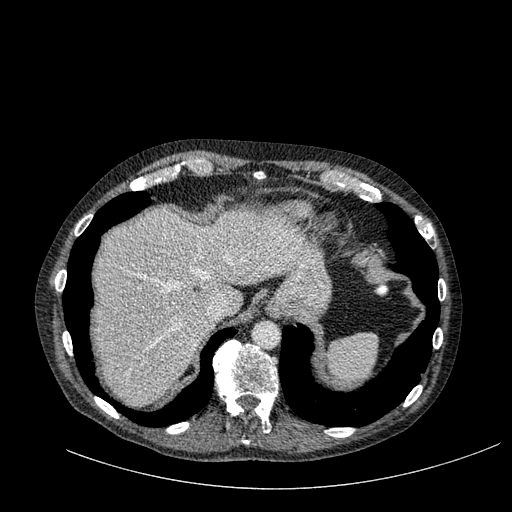
512x512 px. Computed tomography.
liver: <box>95,210,304,404</box>